CT scan slice. Slice index 16. 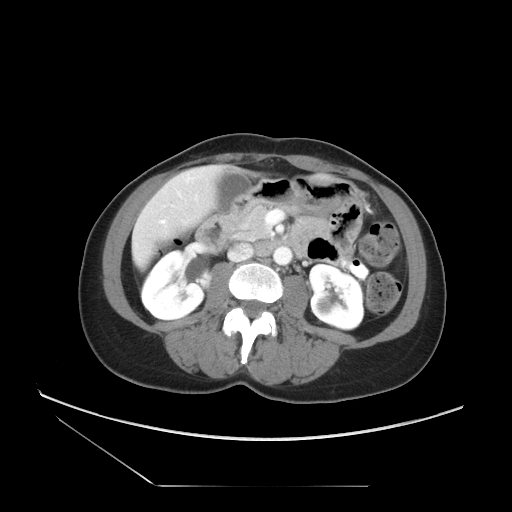

Pancreas — (x1=232, y1=205, x2=268, y2=240).